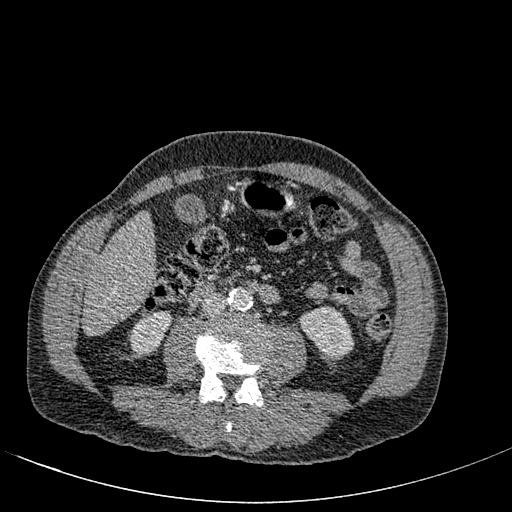
Image size 512x512, Liver, CT scan slice
The liver is located at box(82, 211, 154, 333). 2 kidney regions are located at box(130, 311, 171, 356); box(300, 307, 353, 357).